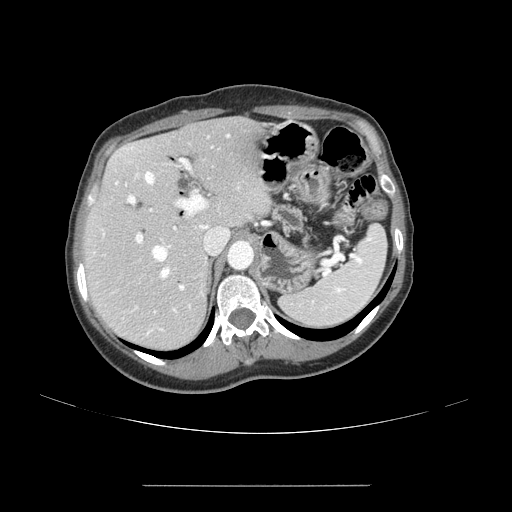
CT | 512x512

Pancreas: bounding box l=276, t=205, r=304, b=235.